CT scan slice. Field of view 343 mm wide, 1.50 mm slice spacing. Abdomen. 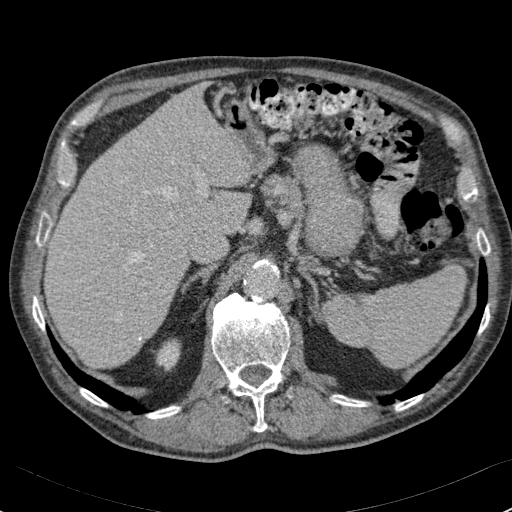
Liver at x1=45 y1=84 x2=251 y2=367.
Kidney at x1=158 y1=343 x2=178 y2=367.